MRI slice 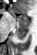 Posterior hippocampus at 16:23:28:40.
Anterior hippocampus at 10:11:28:22.